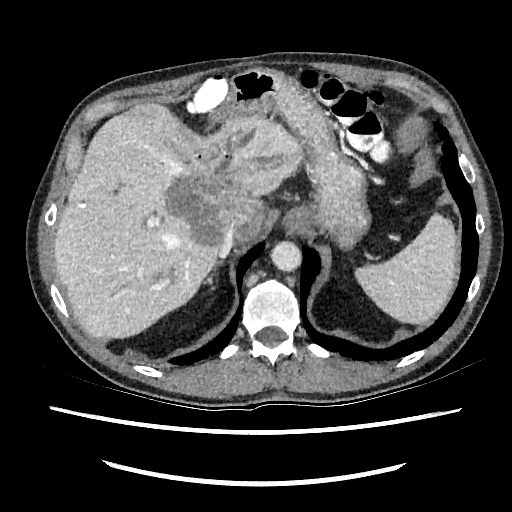

512x512 px | Computed tomography
{
  "liver": [
    "bbox(53, 101, 302, 339)"
  ],
  "liver_lesion": [
    "bbox(164, 172, 261, 245)",
    "bbox(194, 156, 204, 162)"
  ]
}